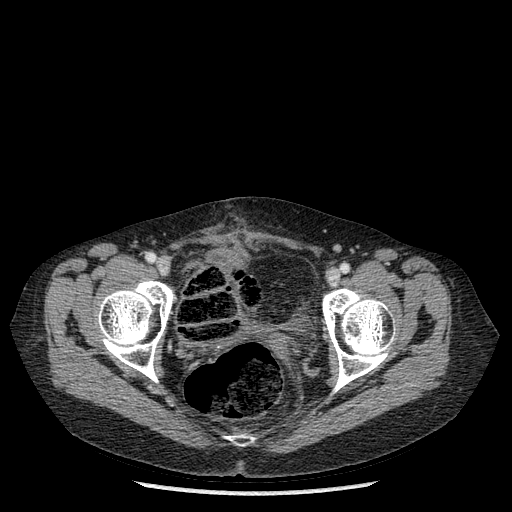

Computed tomography

3 bone regions are bounded by (x1=96, y1=279, x2=175, y2=382), (x1=224, y1=434, x2=255, y2=446), (x1=322, y1=288, x2=394, y2=392).